Computed tomography 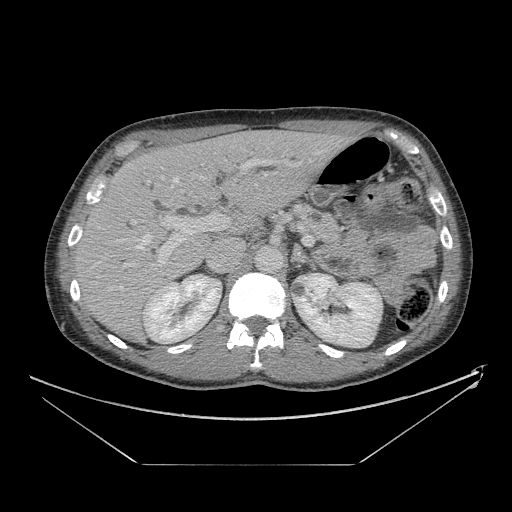
pancreas: box=[300, 203, 342, 245]